MRI slice. Slice index 24. Image size 34x51. Hippocampus. Field of view 34x51 mm. 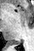

The posterior hippocampus is at {"x1": 7, "y1": 40, "x2": 19, "y2": 45}.